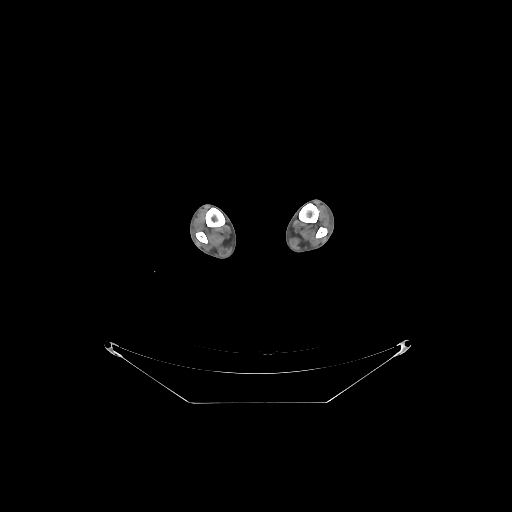
512x512 px; CT scan slice
* bone: bbox(299, 203, 319, 222); bbox(316, 227, 327, 238); bbox(205, 208, 225, 227); bbox(196, 232, 207, 243)